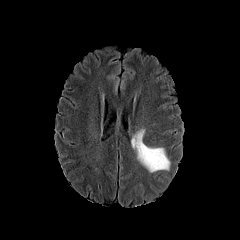
FLAIR MR.
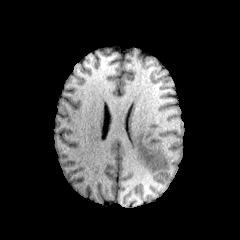
T1-weighted MR.
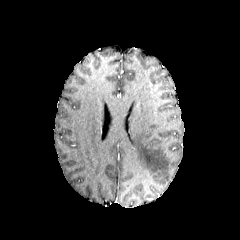
Post-contrast T1-weighted MR of the same slice.
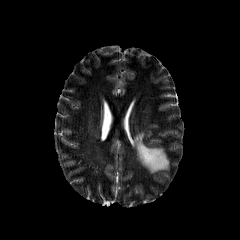
T2-weighted MR.
Head
Segmented structures:
• edema: l=131, t=131, r=169, b=172